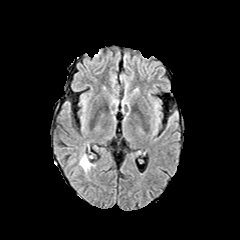
FLAIR MR.
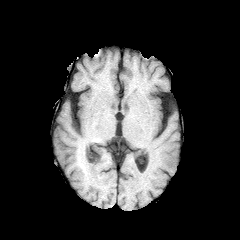
Same slice, T1-weighted MRI.
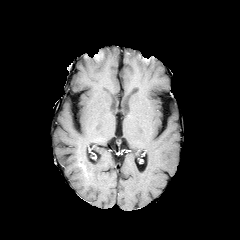
Post-contrast T1-weighted magnetic resonance.
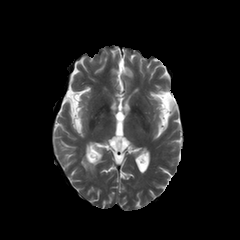
T2-weighted MRI.
The edema lies within l=79, t=153, r=95, b=174.